FLAIR MR.
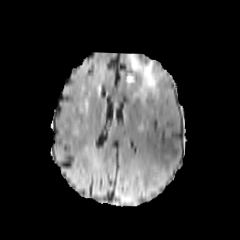
T1-weighted magnetic resonance.
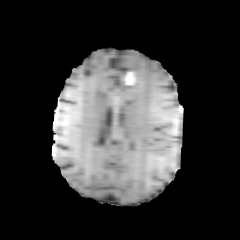
Post-contrast T1-weighted MRI.
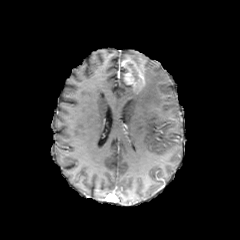
T2-weighted MRI.
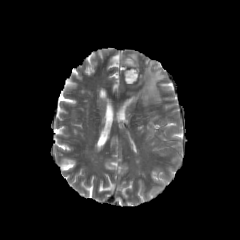
Brain.
The enhancing tumor lies within {"x1": 121, "y1": 56, "x2": 145, "y2": 93}. The non-enhancing tumor core appears at {"x1": 132, "y1": 69, "x2": 139, "y2": 81}. 2 edema regions appear at {"x1": 127, "y1": 53, "x2": 145, "y2": 64}, {"x1": 132, "y1": 60, "x2": 164, "y2": 105}.